FLAIR MR.
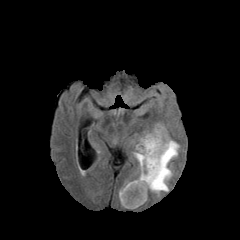
T1-weighted magnetic resonance.
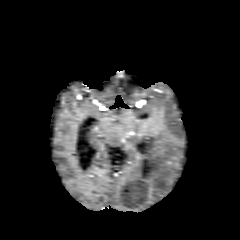
Post-contrast T1-weighted MRI.
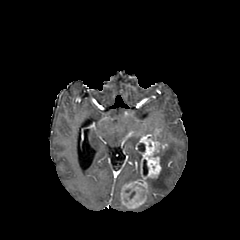
T2-weighted MRI.
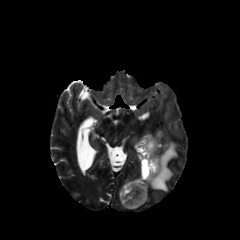
240x240 px; Brain
Enhancing tumor at [x1=119, y1=134, x2=168, y2=208].
Non-enhancing tumor core at [x1=142, y1=160, x2=147, y2=176], [x1=138, y1=143, x2=145, y2=152].
Edema at [x1=147, y1=138, x2=179, y2=195], [x1=133, y1=151, x2=141, y2=167].